Abdomen | CT | Slice 57 of 104
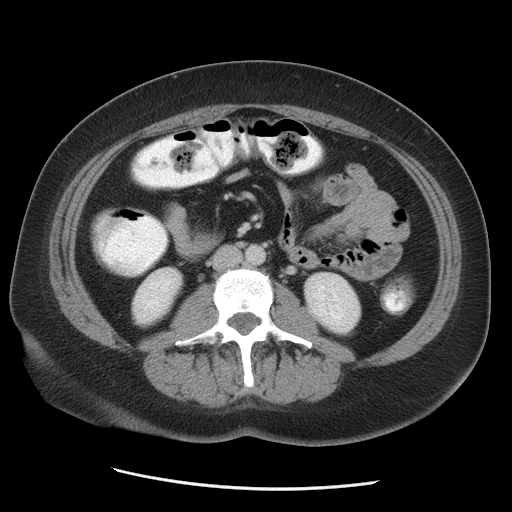

Kidney: [x1=133, y1=269, x2=179, y2=321], [x1=305, y1=274, x2=359, y2=332].